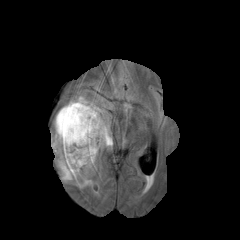
FLAIR MR image.
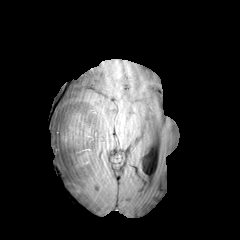
T1-weighted MR image.
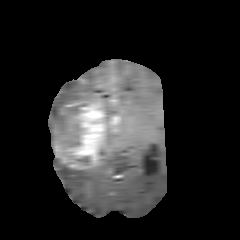
Same slice, post-contrast T1-weighted MR.
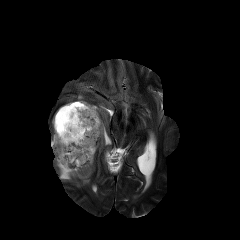
T2-weighted magnetic resonance.
Brain. Image size 240x240.
Non-enhancing tumor core at {"x1": 77, "y1": 157, "x2": 89, "y2": 163}, {"x1": 52, "y1": 104, "x2": 85, "y2": 141}.
Enhancing tumor at {"x1": 53, "y1": 101, "x2": 107, "y2": 169}.
Edema at {"x1": 52, "y1": 95, "x2": 112, "y2": 148}, {"x1": 54, "y1": 156, "x2": 92, "y2": 187}.